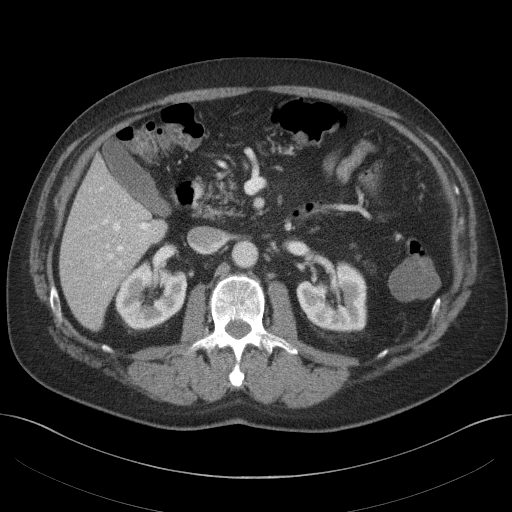
CT slice
2 kidney regions appear at {"x1": 297, "y1": 266, "x2": 365, "y2": 329}, {"x1": 117, "y1": 264, "x2": 185, "y2": 327}. The liver is bounded by {"x1": 59, "y1": 158, "x2": 156, "y2": 327}.